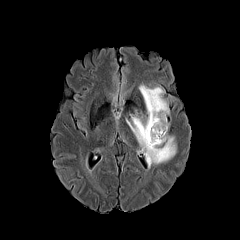
FLAIR MR image.
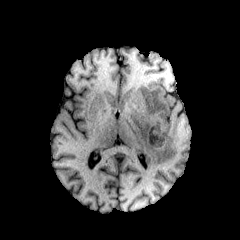
T1-weighted MRI.
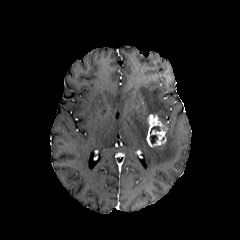
Same slice, post-contrast T1-weighted MR.
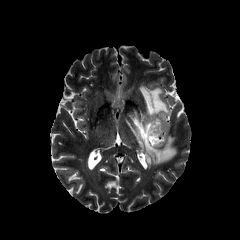
T2-weighted MRI.
240x240 px
{"enhancing_tumor": ["rect(146, 114, 168, 146)"], "non-enhancing_tumor_core": ["rect(140, 114, 147, 127)", "rect(149, 126, 160, 143)"], "edema": ["rect(139, 84, 169, 122)", "rect(126, 115, 176, 168)"]}